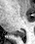

Hippocampus | 35x44 | MRI slice

{"posterior_hippocampus": ["<box>8,30,24,37</box>"]}